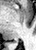

Magnetic resonance.

Posterior hippocampus: bbox(14, 41, 17, 42).